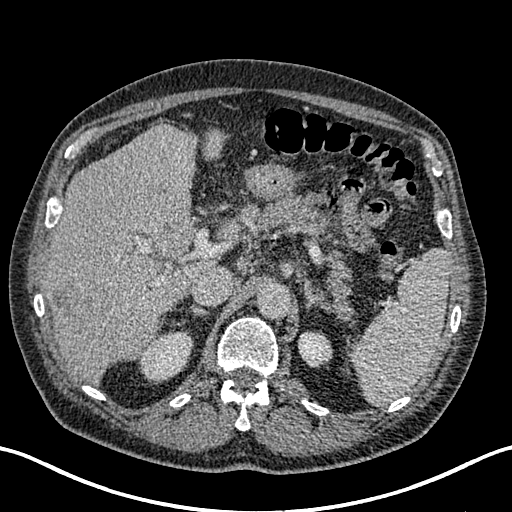 Computed tomography | 512x512

Annotated regions:
* hepatic lesion: <box>154,224,188,256</box>, <box>157,182,170,195</box>, <box>50,284,88,329</box>
* liver: <box>44,124,217,382</box>, <box>216,219,239,238</box>, <box>204,130,223,160</box>
* kidney: <box>141,332,191,379</box>, <box>299,333,330,365</box>